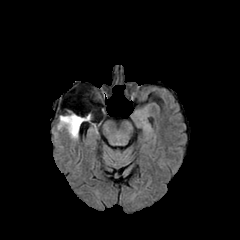
FLAIR MR.
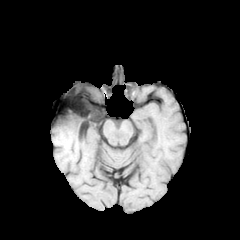
T1-weighted MRI of the same slice.
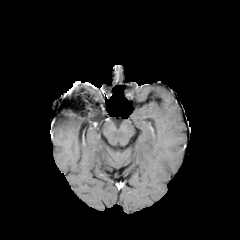
Post-contrast T1-weighted MR image of the same slice.
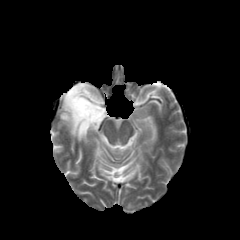
T2-weighted MR.
Brain
{"edema": ["56,117,85,139"], "non-enhancing_tumor_core": ["60,93,93,129"]}